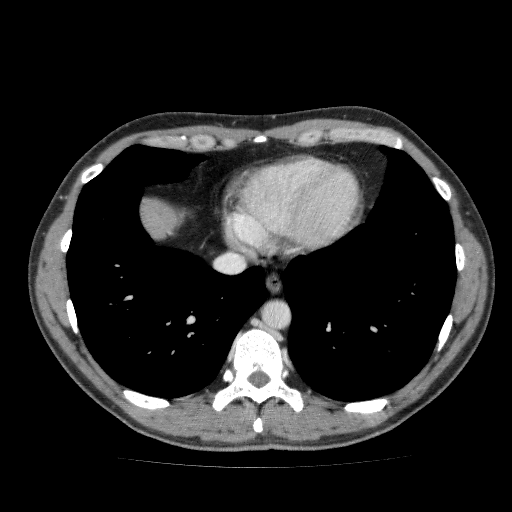
CT slice, Liver, 512x512
The liver appears at bbox(139, 198, 180, 239).